FLAIR MR image.
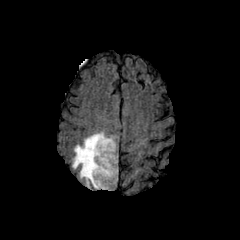
T1-weighted MR image.
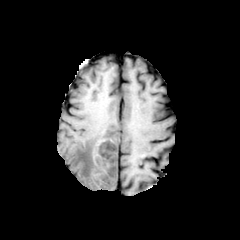
Post-contrast T1-weighted magnetic resonance.
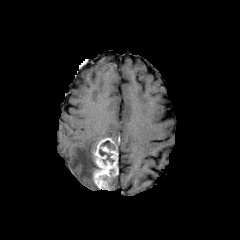
T2-weighted MR.
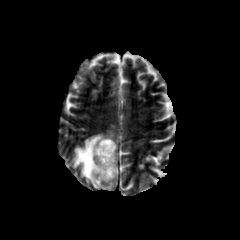
240x240
<segmentation>
  <edema>rect(71, 132, 112, 188)</edema>
  <enhancing_tumor>rect(92, 137, 118, 190)</enhancing_tumor>
</segmentation>